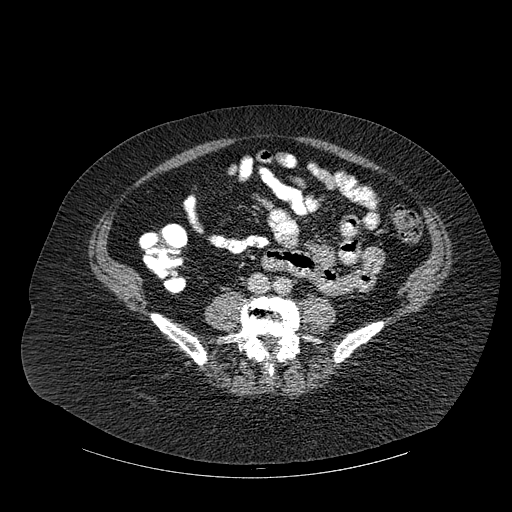
CT image
Bone: bounding box (334,321,383,362), (151,314,206,364), (230,297,299,375).